FLAIR MR image.
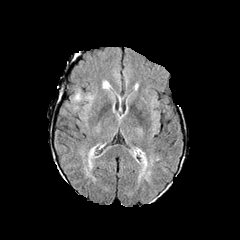
T1-weighted MRI.
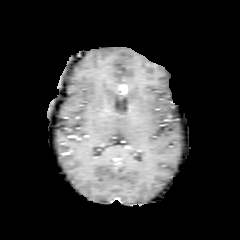
Post-contrast T1-weighted magnetic resonance.
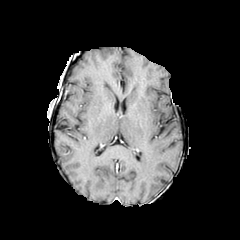
T2-weighted MRI.
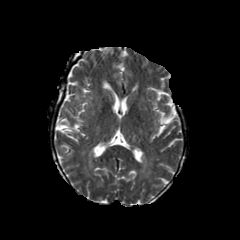
Annotated regions:
* edema: 88,146,95,167